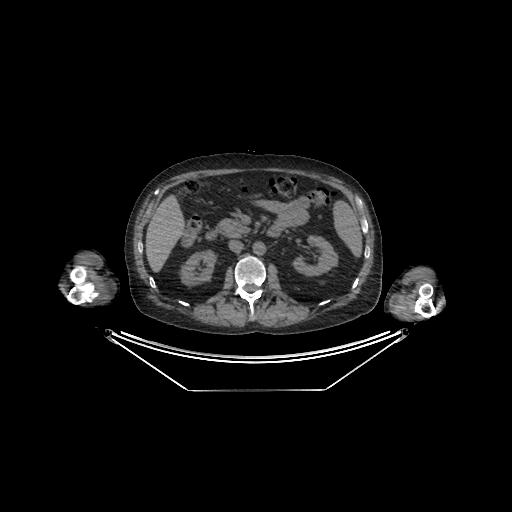 Image size 512x512. CT slice. Abdomen.

liver: <box>146,195,184,271</box> | kidney: <box>292,235,338,276</box>, <box>179,249,216,286</box>